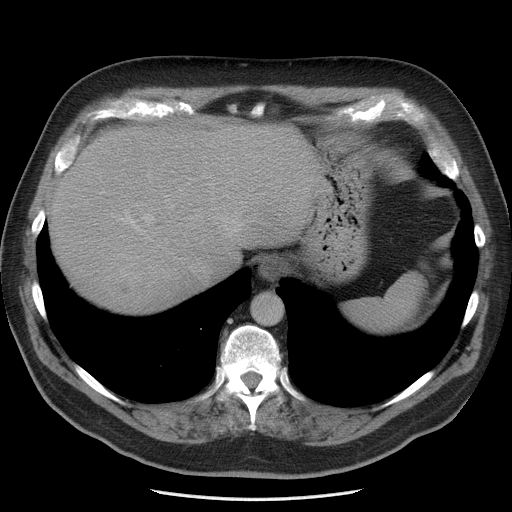

CT | Abdomen

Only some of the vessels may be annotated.
<segmentation partial="true">
  <hepatic_vessel shown="15" total="18">rect(196, 201, 199, 202); rect(117, 209, 145, 233); rect(145, 236, 151, 240); rect(188, 178, 194, 183); rect(211, 198, 215, 200); rect(218, 225, 237, 236); rect(197, 214, 202, 218); rect(111, 214, 115, 216); rect(179, 188, 180, 190); rect(171, 205, 173, 208); rect(177, 223, 179, 225); rect(192, 191, 197, 191); rect(189, 216, 192, 218); rect(143, 214, 153, 223); rect(202, 175, 205, 177)</hepatic_vessel>
  <liver_tumor>rect(117, 274, 134, 295)</liver_tumor>
</segmentation>